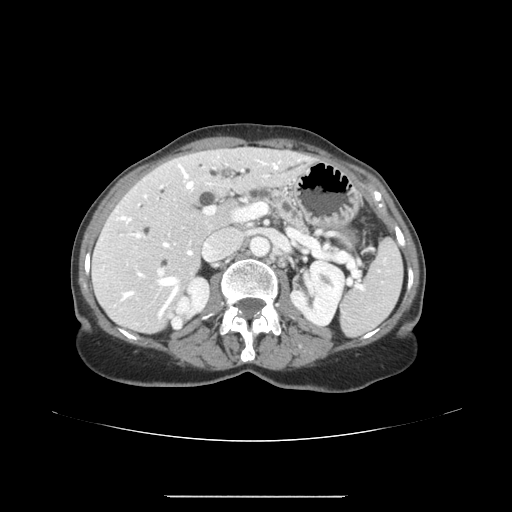
CT scan slice, Abdomen
Pancreas: [249,189,310,233].